Field of view 240x240 mm | Slice 61/155
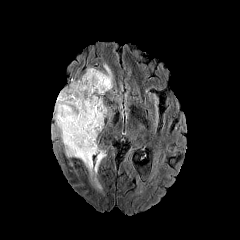
FLAIR MRI.
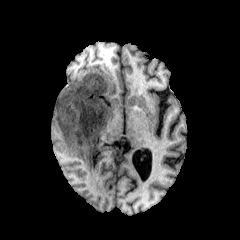
Same slice, T1-weighted magnetic resonance.
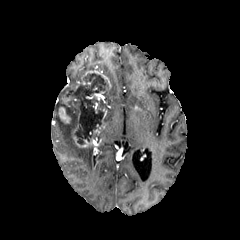
Same slice, post-contrast T1-weighted magnetic resonance.
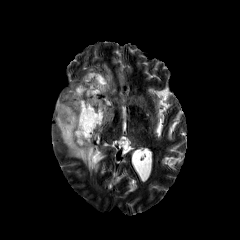
T2-weighted MR.
Findings:
* non-enhancing tumor core: [x1=53, y1=72, x2=110, y2=144]
* enhancing tumor: [x1=58, y1=107, x2=71, y2=124], [x1=72, y1=136, x2=99, y2=147], [x1=94, y1=91, x2=106, y2=103]
* edema: [x1=52, y1=123, x2=106, y2=175], [x1=103, y1=64, x2=112, y2=83]